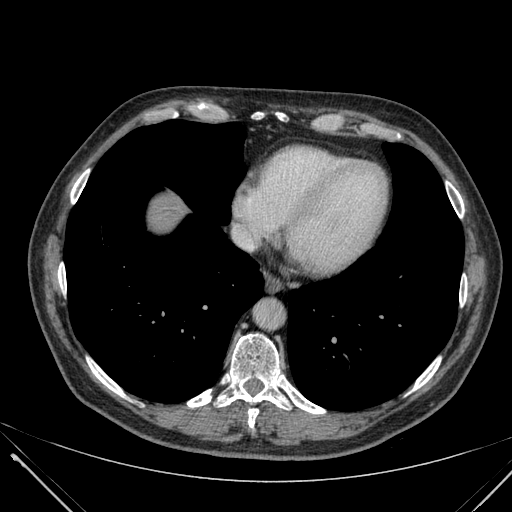

Liver | CT image
Liver at 157:199:182:227.